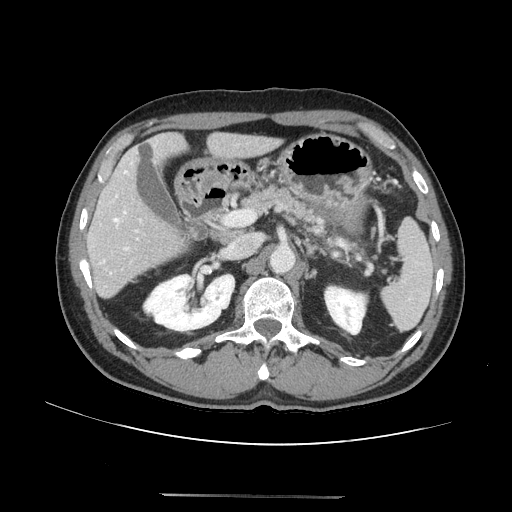 CT scan slice
pancreas: 243,189,330,239